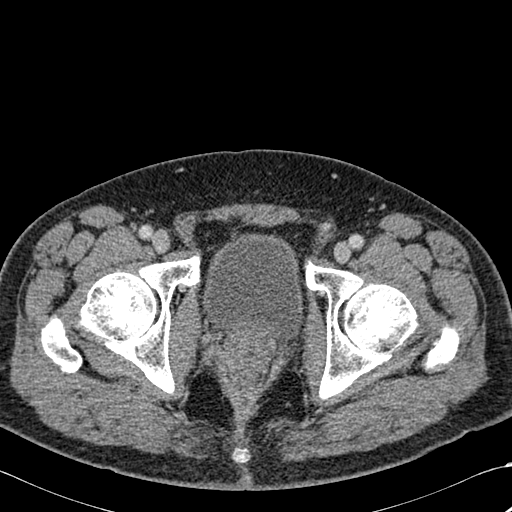 512x512 px; CT slice

4 bone regions are bounded by 41,318,81,372; 79,256,199,393; 306,262,417,398; 426,326,458,368.